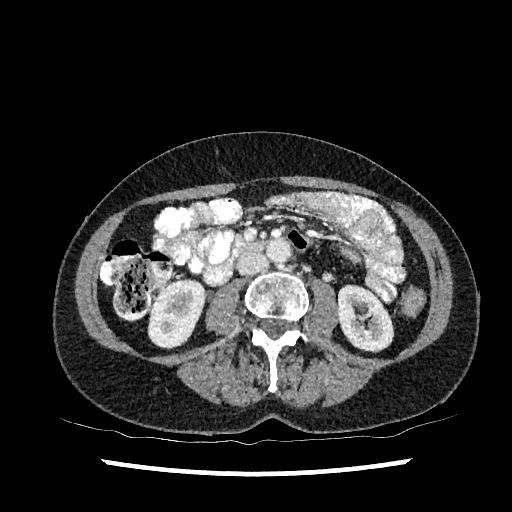
Abdomen. CT.

Kidney at (338, 286, 392, 350), (149, 281, 204, 347).